CT slice | Slice 106 of 689 | Image width 360 mm
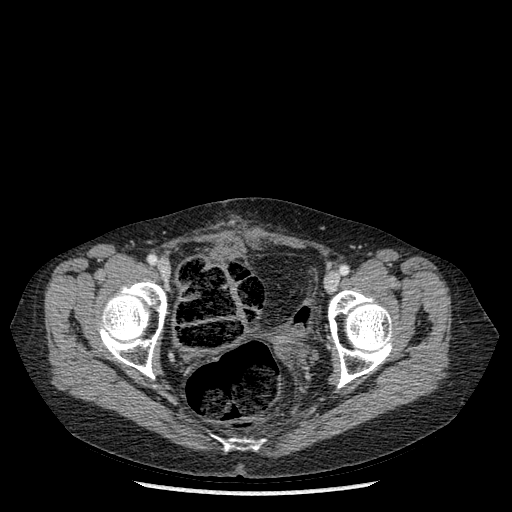 {"bone": ["(x1=97, y1=279, x2=166, y2=379)", "(x1=220, y1=438, x2=262, y2=451)", "(x1=328, y1=289, x2=394, y2=388)"]}